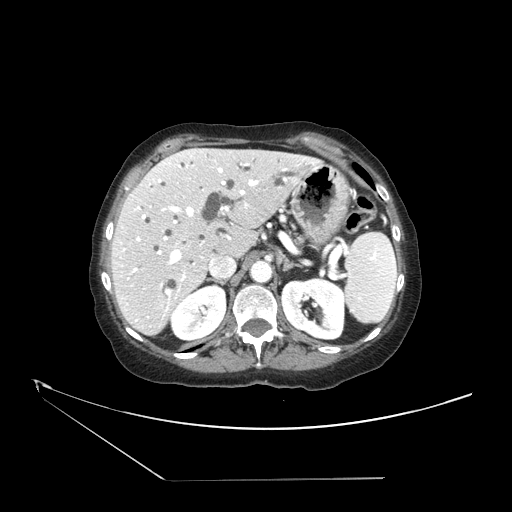

512x512 px, CT image
Pancreas: box(295, 235, 303, 244).